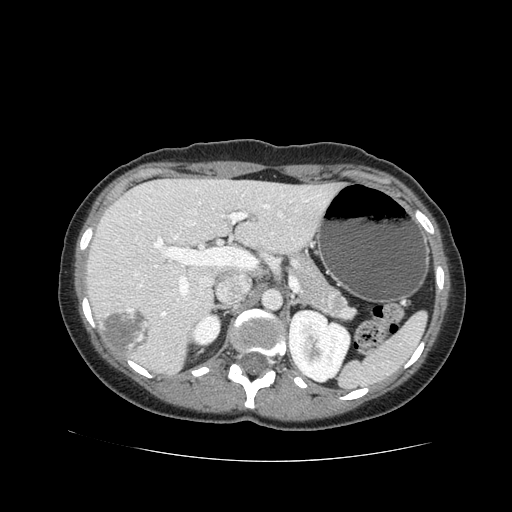 CT scan slice
{"pancreatic_tumor": [{"x1": 325, "y1": 291, "x2": 357, "y2": 320}], "pancreas": [{"x1": 293, "y1": 254, "x2": 337, "y2": 313}]}